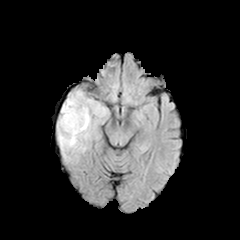
FLAIR MR.
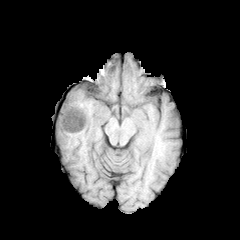
Same slice, T1-weighted MR image.
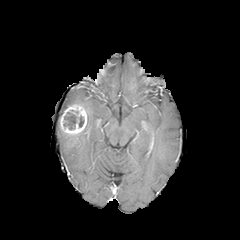
Post-contrast T1-weighted magnetic resonance.
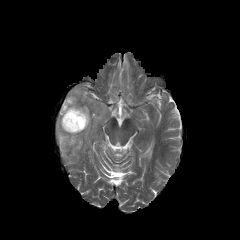
T2-weighted MR image of the same slice.
Head
The edema is located at left=57, top=90, right=108, bottom=160. 2 non-enhancing tumor core regions are bounded by left=63, top=112, right=76, bottom=129; left=79, top=116, right=84, bottom=127. The enhancing tumor is located at left=59, top=104, right=86, bottom=134.